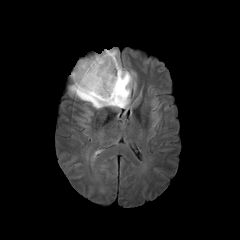
FLAIR MR.
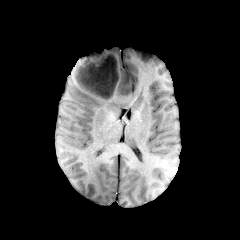
T1-weighted MRI.
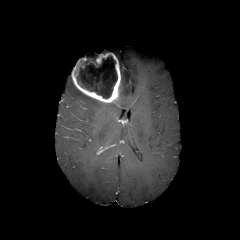
Same slice, post-contrast T1-weighted MR image.
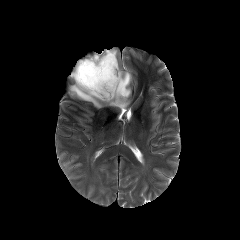
Same slice, T2-weighted magnetic resonance.
The non-enhancing tumor core is located at bbox=[76, 54, 117, 98]. The edema is located at bbox=[69, 48, 135, 111]. The enhancing tumor is bounded by bbox=[71, 53, 120, 104].